CT scan slice. 512x512.

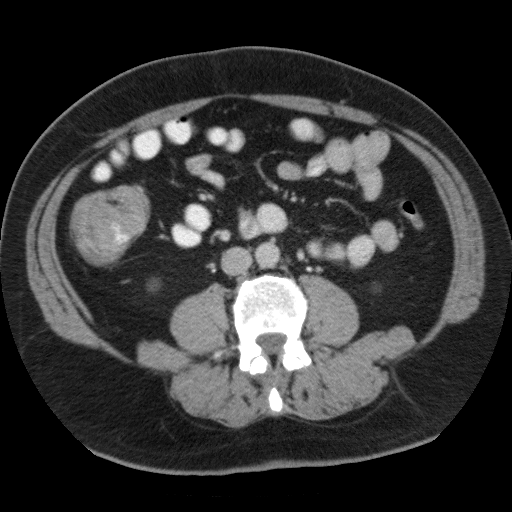

Colon tumor = x1=70 y1=187 x2=148 y2=266.